FLAIR MR.
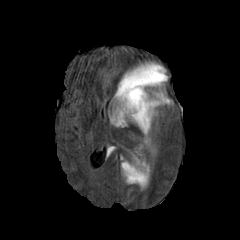
T1-weighted MR.
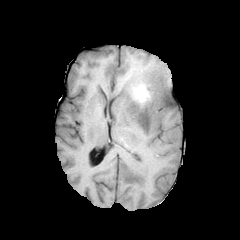
Post-contrast T1-weighted MR.
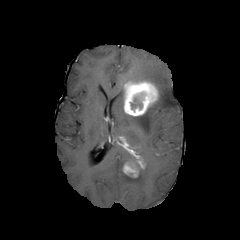
T2-weighted MR.
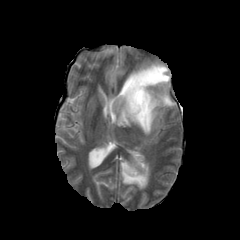
240x240 px.
<segmentation>
  <enhancing_tumor><bbox>123, 80, 157, 116</bbox>, <bbox>124, 164, 137, 177</bbox></enhancing_tumor>
  <edema><bbox>121, 154, 149, 187</bbox>, <bbox>111, 62, 173, 137</bbox></edema>
</segmentation>